FLAIR MR.
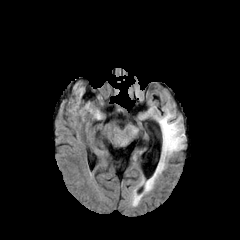
T1-weighted MR.
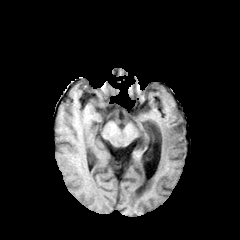
Post-contrast T1-weighted magnetic resonance.
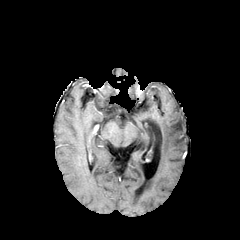
T2-weighted magnetic resonance.
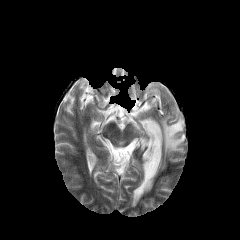
Brain.
The edema is bounded by x1=131 y1=111 x2=184 y2=206.